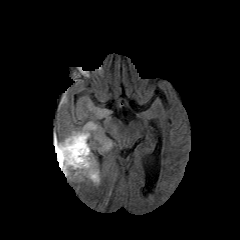
FLAIR MR.
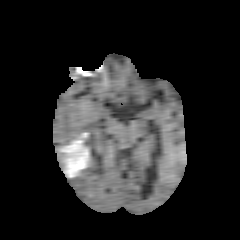
T1-weighted magnetic resonance.
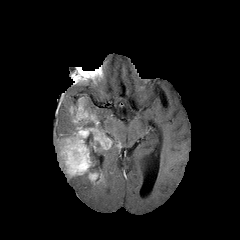
Same slice, post-contrast T1-weighted MR.
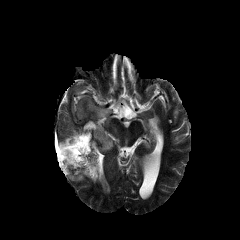
T2-weighted MRI.
Image size 240x240
Edema: 87 101 109 119, 96 140 117 154, 69 174 98 183, 60 128 75 141, 90 152 101 171.
Non-enhancing tumor core: 84 132 99 157, 90 161 100 172, 54 137 59 154.
Enhancing tumor: 57 120 112 181.